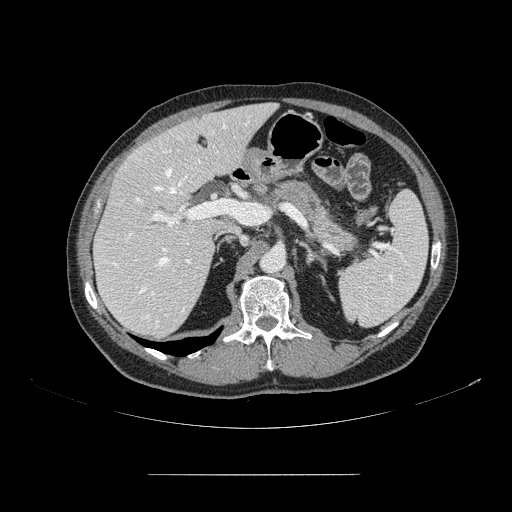 512x512, CT scan slice
pancreas:
  - left=261, top=178, right=359, bottom=252